240x240 px. Image width 240 mm. Head. Slice index 80.
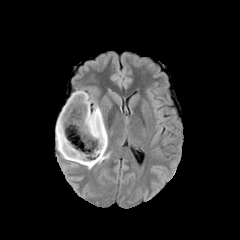
FLAIR MR image.
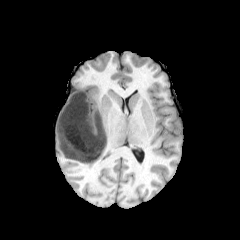
T1-weighted MRI of the same slice.
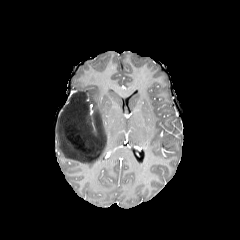
Post-contrast T1-weighted MR image.
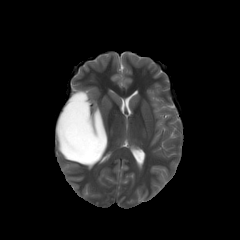
T2-weighted MRI.
Edema — [86,92,108,147], [56,115,104,169].
Non-enhancing tumor core — [57,91,109,162].